Image width 240 mm. Slice index 111.
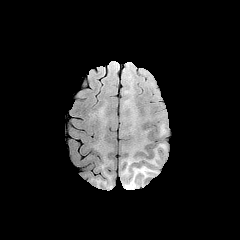
FLAIR MR.
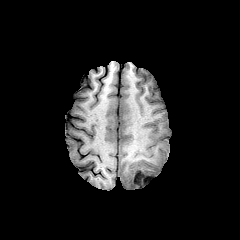
T1-weighted MRI.
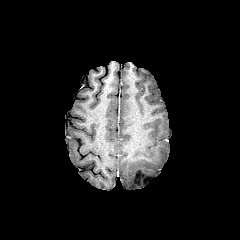
Same slice, post-contrast T1-weighted MR image.
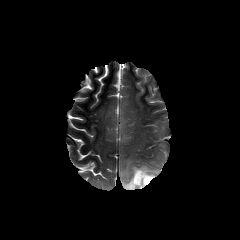
T2-weighted MRI.
• edema: 122,161,157,188
• non-enhancing tumor core: 134,171,148,184